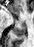

Image size 34x47, MR
{"posterior_hippocampus": ["(left=13, top=24, right=26, bottom=36)"]}